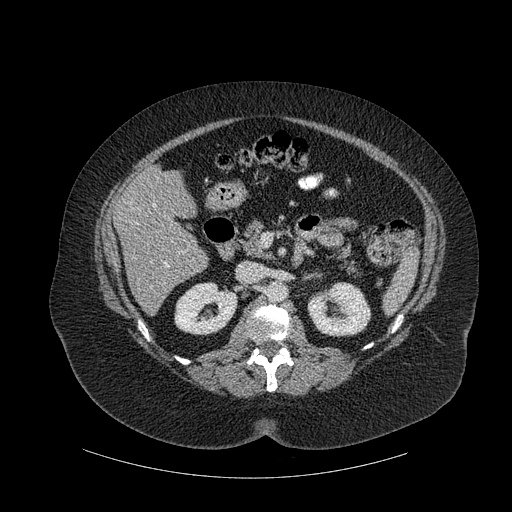
Computed tomography.

Bone — (247, 348, 293, 391), (175, 356, 189, 364), (392, 315, 402, 331), (139, 320, 149, 339), (248, 305, 290, 341).
Liver — (113, 165, 208, 309).
Kidney — (308, 283, 370, 335), (175, 283, 236, 333).